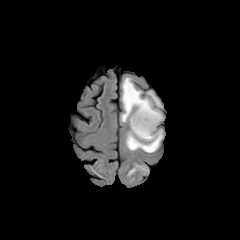
FLAIR MR image.
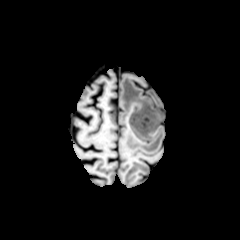
T1-weighted MRI of the same slice.
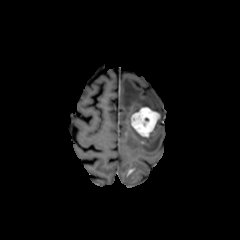
Post-contrast T1-weighted MRI.
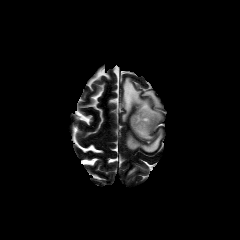
T2-weighted MR image of the same slice.
Brain
Segmented structures:
- enhancing tumor: 130,107,160,138
- edema: 126,128,162,152; 121,77,161,122; 153,108,162,129